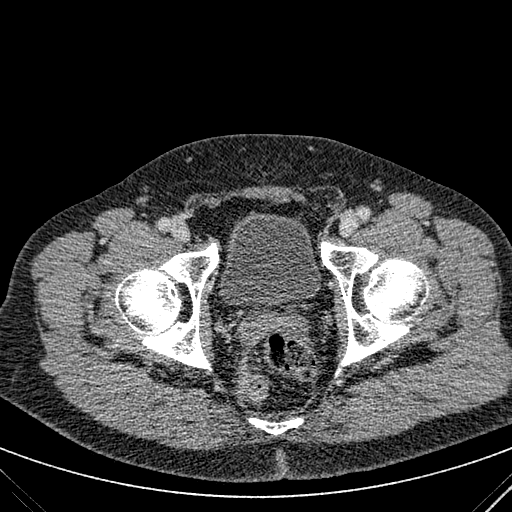

CT slice; 512x512
{
  "urinary_bladder": [
    "[x1=218, y1=210, x2=322, y2=313]"
  ]
}